FLAIR MRI.
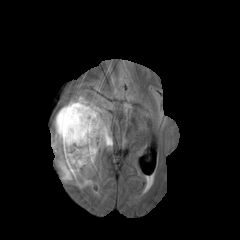
T1-weighted MR.
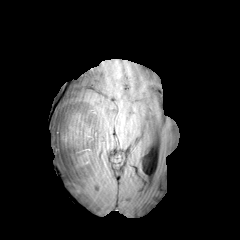
Post-contrast T1-weighted magnetic resonance.
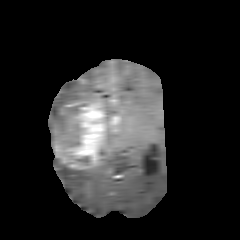
T2-weighted magnetic resonance.
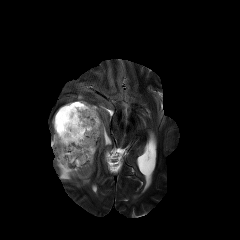
Image size 240x240, Head
Non-enhancing tumor core: bounding box [77,157,89,163], [52,104,85,141].
Edema: bounding box [52,95,112,148], [54,156,92,187].
Enhancing tumor: bounding box [53,101,107,169].